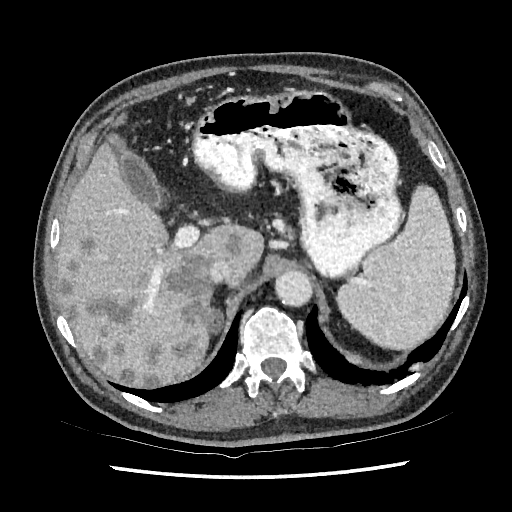
512x512 px; CT image
Liver: bounding box (x1=56, y1=129, x2=262, y2=385).
Liver lesion: bounding box (x1=65, y1=257, x2=81, y2=273), (x1=60, y1=279, x2=72, y2=295), (x1=63, y1=304, x2=78, y2=322), (x1=172, y1=334, x2=199, y2=357), (x1=143, y1=343, x2=162, y2=367), (x1=227, y1=235, x2=242, y2=254), (x1=143, y1=373, x2=159, y2=385), (x1=93, y1=343, x2=124, y2=364), (x1=97, y1=326, x2=111, y2=339), (x1=166, y1=252, x2=213, y2=326), (x1=85, y1=295, x2=138, y2=325), (x1=77, y1=237, x2=95, y2=254), (x1=116, y1=368, x2=134, y2=383).